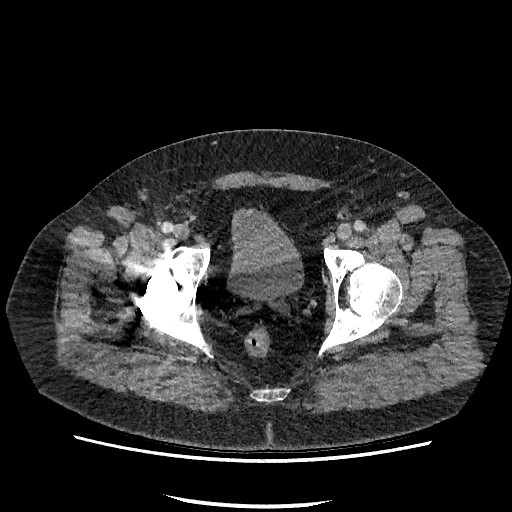
CT scan slice
The urinary bladder is bounded by 229 208 304 304.